Slice 38/48. CT scan slice. Liver.
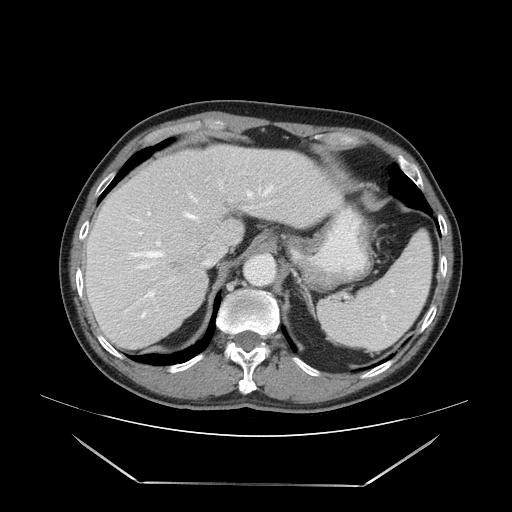

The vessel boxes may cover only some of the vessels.
Liver tumor: (169, 258, 184, 272).
Hepatic vessel: (265, 189, 269, 193), (147, 253, 159, 255), (157, 242, 159, 243), (248, 192, 251, 195).